Slice 219 of 422. CT slice. 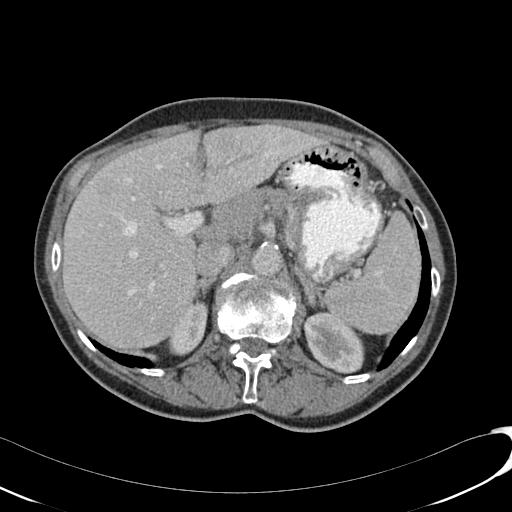 Findings:
* focal liver lesion: left=192, top=157, right=201, bottom=172; left=99, top=176, right=111, bottom=193; left=210, top=167, right=217, bottom=174; left=213, top=128, right=252, bottom=164
* liver: left=63, top=124, right=324, bottom=347
* kidney: left=304, top=313, right=362, bottom=372; left=171, top=302, right=206, bottom=353